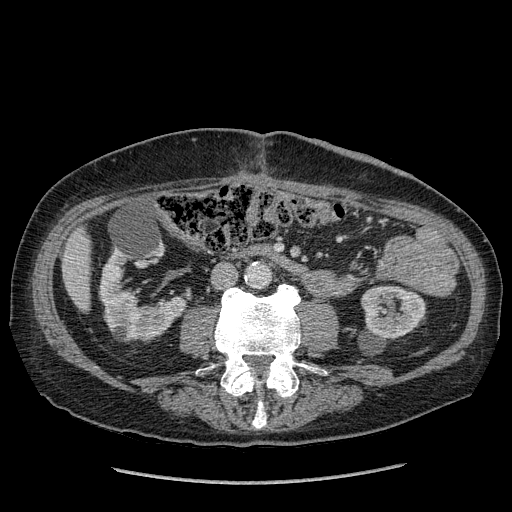
Liver. CT scan slice.
2 kidney regions are bounded by l=100, t=249, r=185, b=339; l=361, t=286, r=425, b=339. The liver lies within l=62, t=228, r=90, b=310.